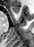

MRI slice, Medial temporal lobe

The anterior hippocampus is located at x1=12 y1=6 x2=19 y2=12.